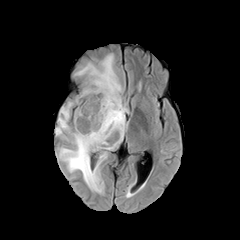
FLAIR MR image.
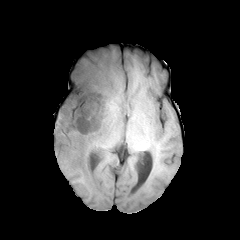
T1-weighted magnetic resonance of the same slice.
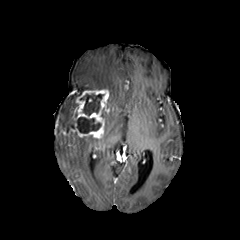
Post-contrast T1-weighted MR of the same slice.
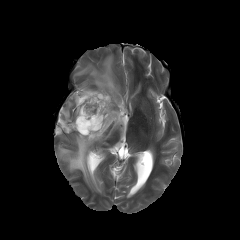
T2-weighted magnetic resonance.
240x240
3 non-enhancing tumor core regions are bounded by left=55, top=117, right=101, bottom=133; left=84, top=87, right=108, bottom=89; left=80, top=94, right=102, bottom=116. 2 edema regions appear at left=55, top=54, right=127, bottom=190; left=56, top=97, right=75, bottom=128. The enhancing tumor is located at left=76, top=89, right=109, bottom=138.